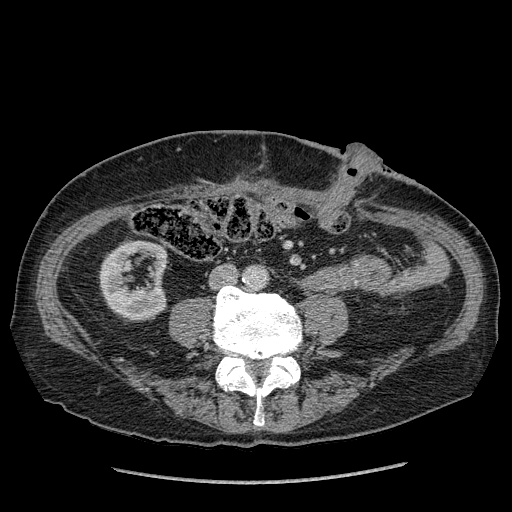 Abdomen, Computed tomography
<segmentation>
  <kidney>100, 241, 166, 319</kidney>
</segmentation>